CT image. Thorax.
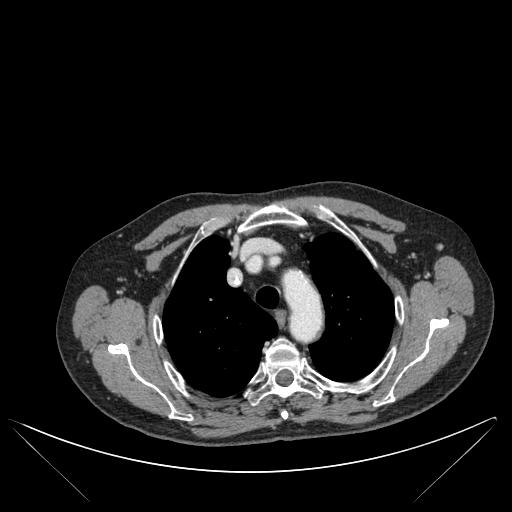 8 bone regions are bounded by 153, 315, 162, 343; 318, 205, 355, 240; 108, 343, 192, 420; 164, 362, 187, 394; 373, 318, 448, 406; 246, 338, 395, 402; 238, 205, 306, 232; 395, 296, 403, 322. 2 lung regions are bounded by 304, 234, 394, 380; 163, 236, 278, 397.